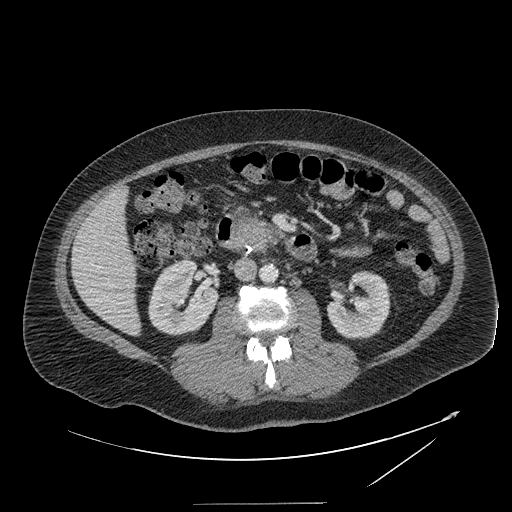 Computed tomography.
pancreatic tumor: rect(238, 223, 269, 249) | pancreas: rect(233, 207, 283, 252)